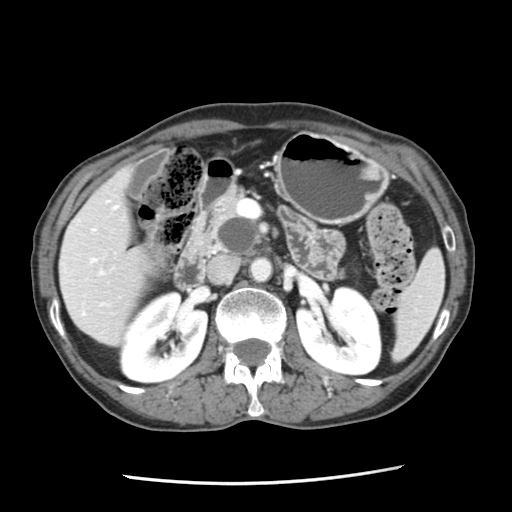
CT slice; Abdomen
<segmentation>
  <pancreatic_tumor>(x1=219, y1=218, x2=254, y2=251)</pancreatic_tumor>
  <pancreas>(x1=209, y1=198, x2=258, y2=255)</pancreas>
</segmentation>